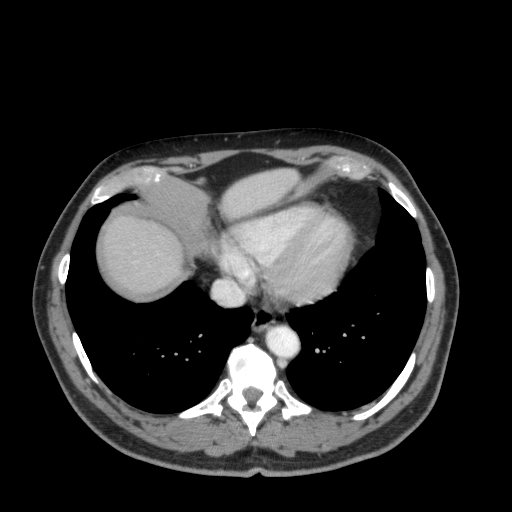 Computed tomography; Liver; Image size 512x512

2 liver regions are bounded by [x1=223, y1=170, x2=296, y2=216], [x1=103, y1=215, x2=182, y2=294].